FLAIR MR.
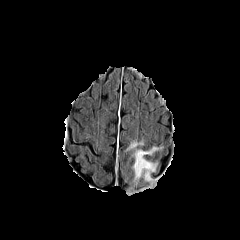
T1-weighted magnetic resonance.
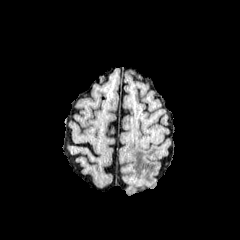
Post-contrast T1-weighted magnetic resonance.
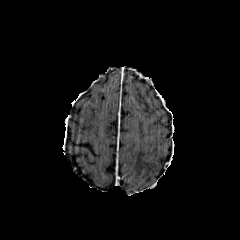
T2-weighted MR.
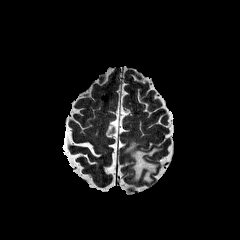
Edema: bounding box 125,141,161,187.